Field of view 361x361 mm, Computed tomography

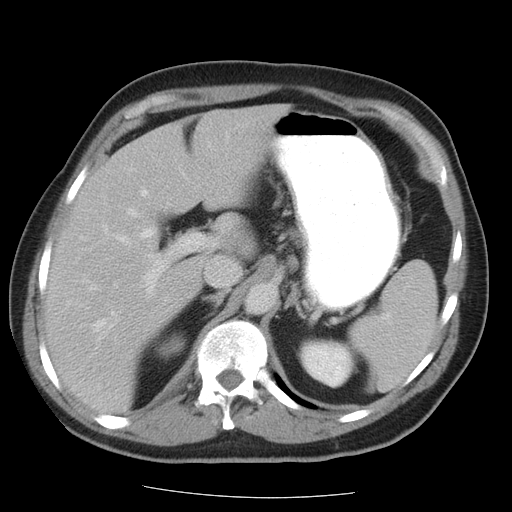
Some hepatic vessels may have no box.
Segmented structures:
• liver tumor: left=220, top=231, right=238, bottom=253
• hepatic vessel (most prominent 15 of 16): left=103, top=225, right=107, bottom=232; left=227, top=135, right=228, bottom=137; left=112, top=312, right=114, bottom=314; left=146, top=233, right=206, bottom=292; left=92, top=319, right=105, bottom=330; left=118, top=236, right=129, bottom=243; left=90, top=286, right=96, bottom=289; left=80, top=236, right=85, bottom=238; left=141, top=229, right=155, bottom=238; left=128, top=209, right=137, bottom=216; left=167, top=203, right=171, bottom=206; left=183, top=173, right=184, bottom=175; left=142, top=190, right=147, bottom=196; left=114, top=283, right=117, bottom=287; left=131, top=169, right=134, bottom=170